240x240 px; Brain; Slice index 104
FLAIR magnetic resonance.
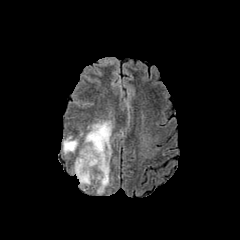
T1-weighted magnetic resonance.
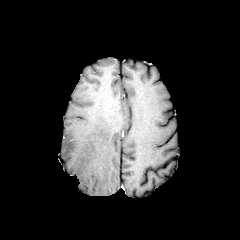
Post-contrast T1-weighted MRI.
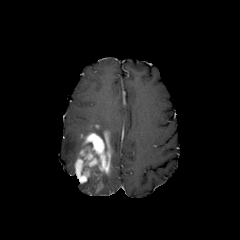
T2-weighted magnetic resonance.
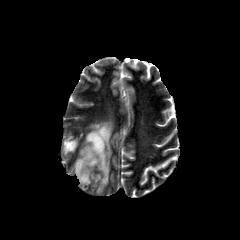
4 edema regions are bounded by (96, 171, 109, 194), (85, 169, 94, 187), (87, 121, 113, 142), (62, 136, 78, 154). The enhancing tumor is located at (75, 131, 112, 183).